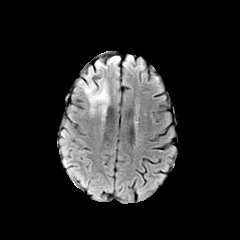
FLAIR MR image.
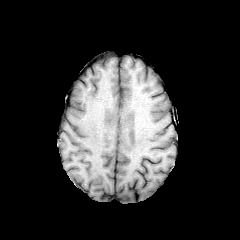
T1-weighted MRI.
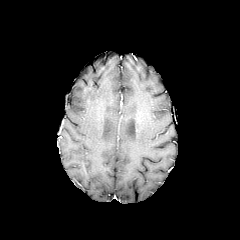
Post-contrast T1-weighted MR image of the same slice.
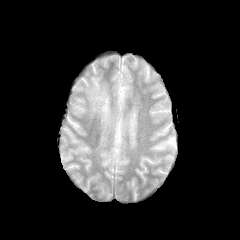
T2-weighted MR.
Annotated regions:
- edema: rect(78, 69, 109, 121)